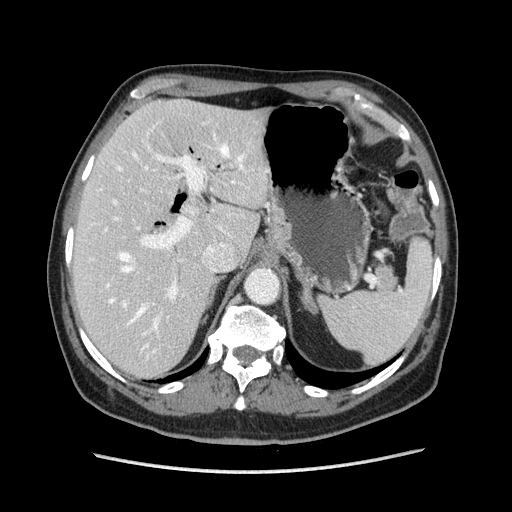
CT scan slice; Abdomen

Pancreas: 375, 264, 396, 290.